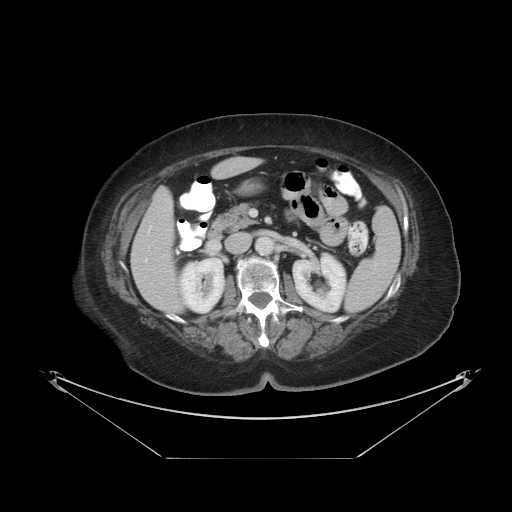
Computed tomography | Abdomen
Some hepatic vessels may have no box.
Hepatic vessel: bounding box x1=143 y1=257 x2=147 y2=262, x1=148 y1=229 x2=149 y2=232.